CT slice 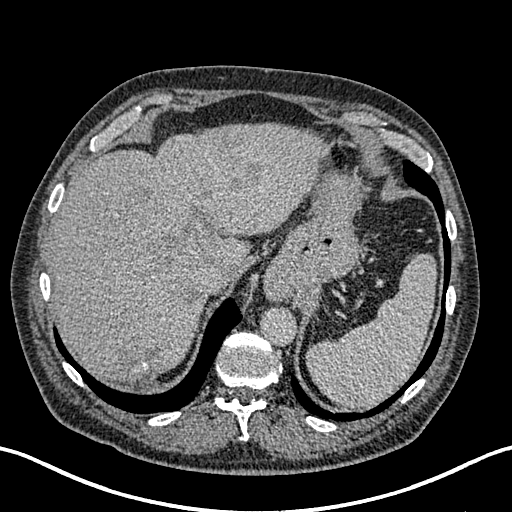
The liver is at <box>48,124,323,382</box>. 6 liver lesion regions are bounded by <box>201,187,212,198</box>, <box>228,162,261,194</box>, <box>116,344,164,376</box>, <box>145,225,213,284</box>, <box>188,204,213,230</box>, <box>160,278,202,306</box>.